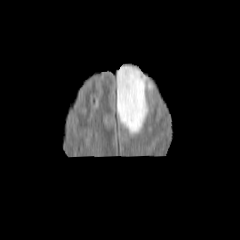
FLAIR magnetic resonance.
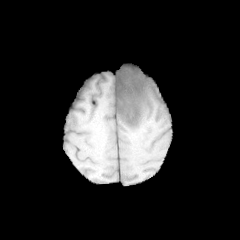
Same slice, T1-weighted magnetic resonance.
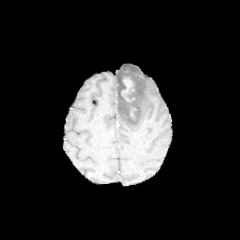
Post-contrast T1-weighted MRI.
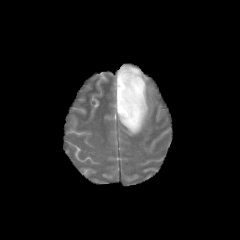
Same slice, T2-weighted MRI.
Head.
The edema lies within 116 65 148 132. The enhancing tumor is at 121 78 134 101. 2 non-enhancing tumor core regions are located at 123 97 136 119, 123 71 136 89.